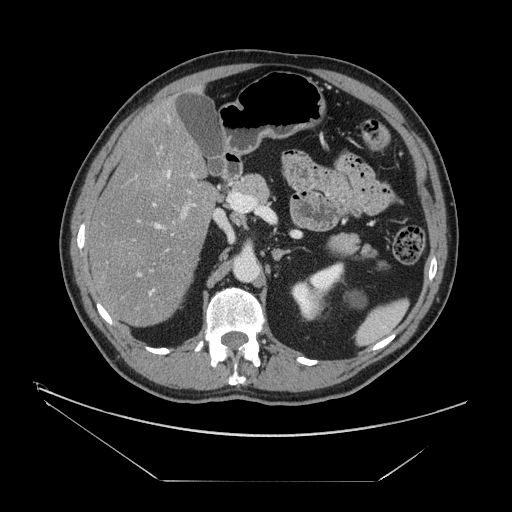

Image size 512x512 | CT slice

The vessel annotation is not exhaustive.
Findings:
• hepatic vessel: [156,225,160,227], [167,171,169,176], [150,290,153,293]